CT slice
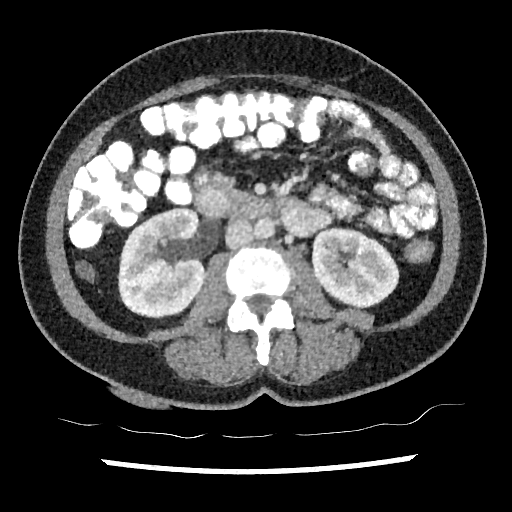

Liver — 89:146:96:157.
Kidney — 313:229:398:306, 119:210:204:316.